CT image. Slice 42/61. 512x512. Liver. 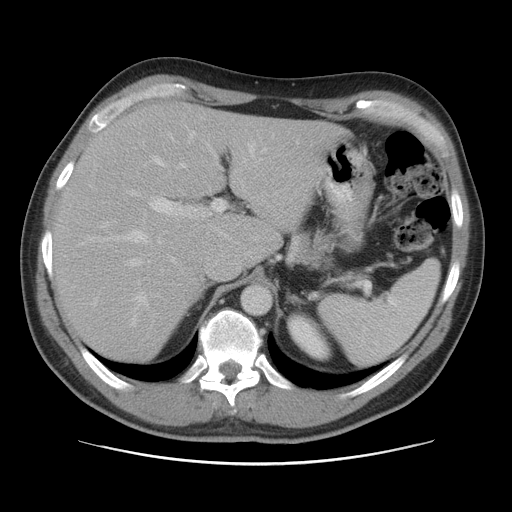
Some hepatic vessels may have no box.
13 hepatic vessel regions appear at x1=212 y1=199 x2=226 y2=211, x1=127 y1=259 x2=141 y2=265, x1=190 y1=131 x2=194 y2=138, x1=149 y1=197 x2=205 y2=217, x1=180 y1=163 x2=184 y2=167, x1=112 y1=230 x2=148 y2=242, x1=248 y1=142 x2=255 y2=157, x1=134 y1=292 x2=146 y2=304, x1=208 y1=211 x2=211 y2=214, x1=102 y1=238 x2=110 y2=240, x1=152 y1=156 x2=165 y2=166, x1=263 y1=148 x2=265 y2=150, x1=157 y1=240 x2=160 y2=242.